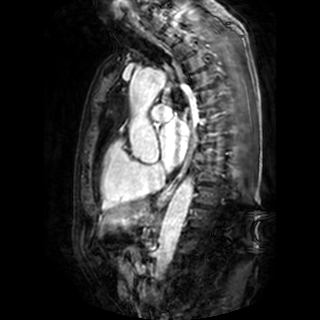

MRI slice
The left atrium lies within [x1=160, y1=118, x2=189, y2=166].